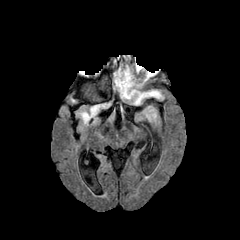
FLAIR MR image.
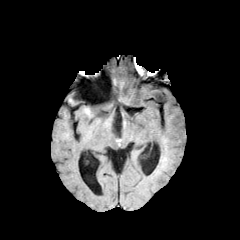
T1-weighted magnetic resonance.
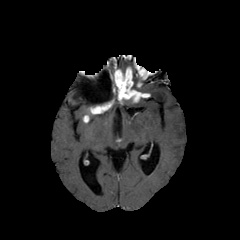
Post-contrast T1-weighted MRI of the same slice.
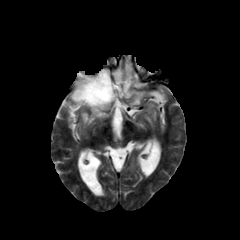
T2-weighted MR.
240x240 px.
Non-enhancing tumor core: bounding box [132,79,149,93], [132,68,143,79], [94,102,111,113].
Enhancing tumor: bounding box [93,105,102,113], [114,66,149,102].
Edema: bounding box [133,89,163,105], [82,110,96,121], [135,67,147,85].